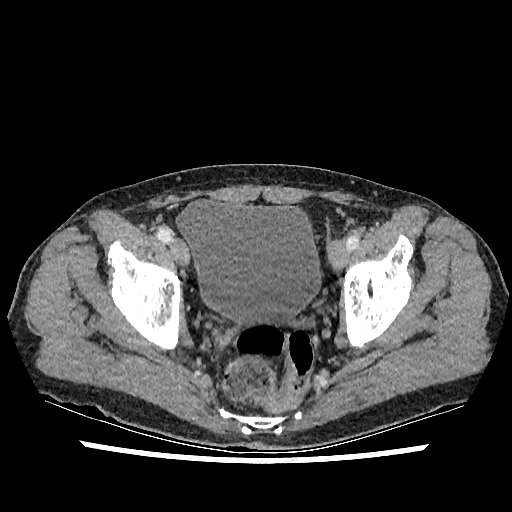

CT image; Lower abdomen

Urinary bladder: 177:198:321:333.